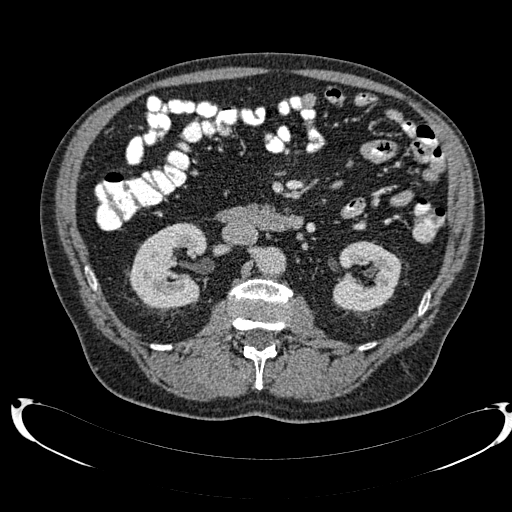 512x512 px | Abdomen | CT image

3 kidney regions are located at x1=129 y1=223 x2=206 y2=309, x1=213 y1=246 x2=223 y2=255, x1=333 y1=241 x2=400 y2=312.